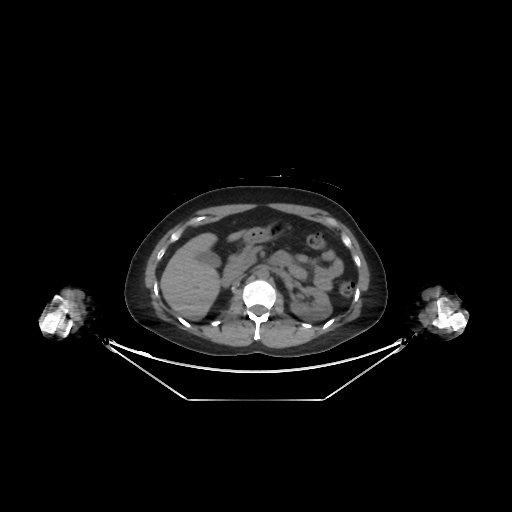

CT, Abdomen
liver:
  - l=160, t=233, r=222, b=320
  - l=229, t=228, r=268, b=243
kidney:
  - l=290, t=286, r=331, b=320